Image size 512x512. Image width 339 mm. CT scan slice. 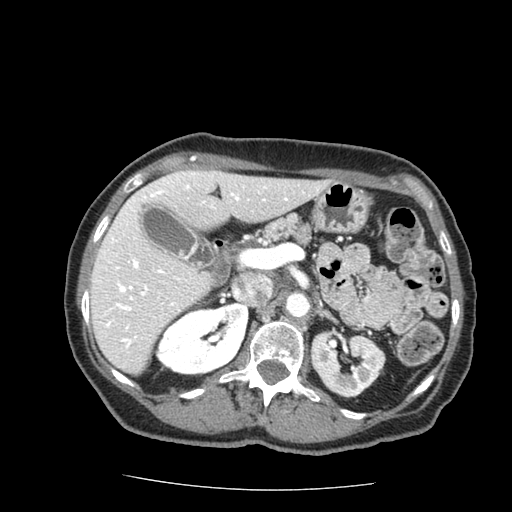 {"pancreas": ["(261,213,313,247)"]}